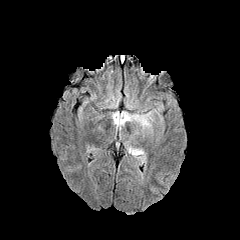
FLAIR MRI.
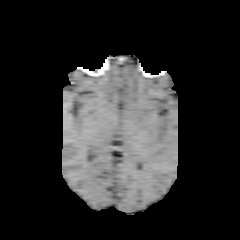
Same slice, T1-weighted MR.
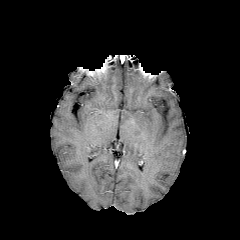
Post-contrast T1-weighted MRI.
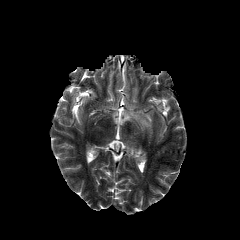
Same slice, T2-weighted MR image.
Brain.
<segmentation>
  <edema>(left=104, top=82, right=121, bottom=108), (left=123, top=141, right=147, bottom=164), (left=108, top=85, right=163, bottom=137)</edema>
</segmentation>